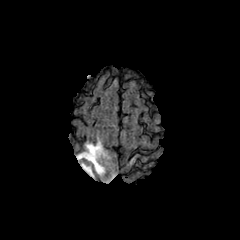
FLAIR MRI.
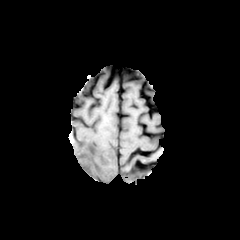
T1-weighted magnetic resonance.
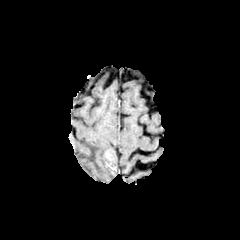
Post-contrast T1-weighted magnetic resonance.
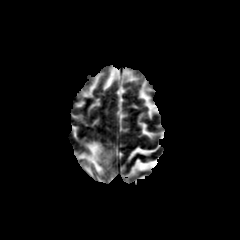
Same slice, T2-weighted MR.
edema:
  - 76,138,115,180
enhancing_tumor:
  - 103,151,113,169